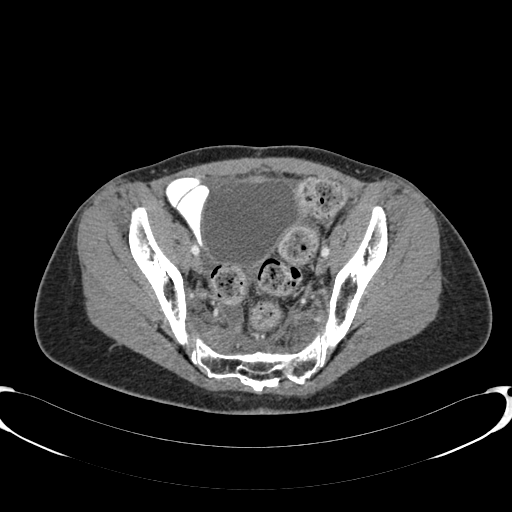 Pelvis | Computed tomography

{
  "urinary_bladder": [
    "[204,181,298,264]"
  ]
}